Slice 559/917, 512x512 px, CT image

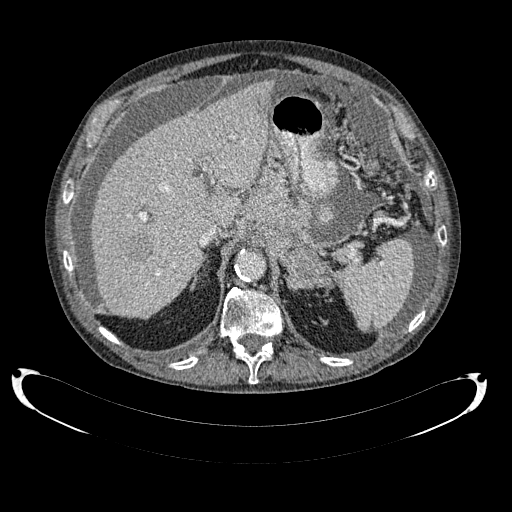 liver: box(89, 80, 273, 317) | focal liver lesion: box(197, 205, 213, 219); box(123, 234, 150, 262)